CT scan slice; Image size 512x512; Abdomen
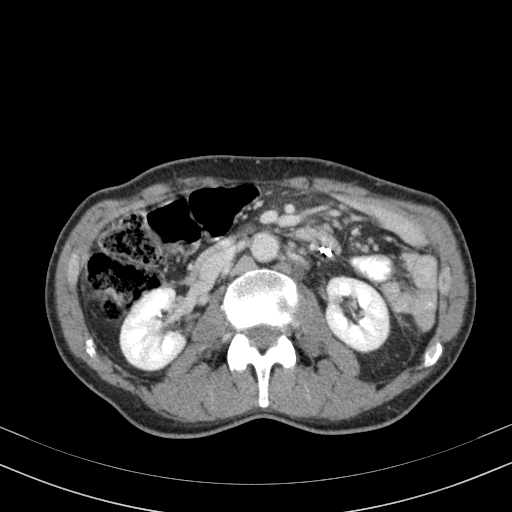 2 kidney regions are located at <bbox>327, 278, 388, 350</bbox>, <bbox>121, 288, 184, 369</bbox>.